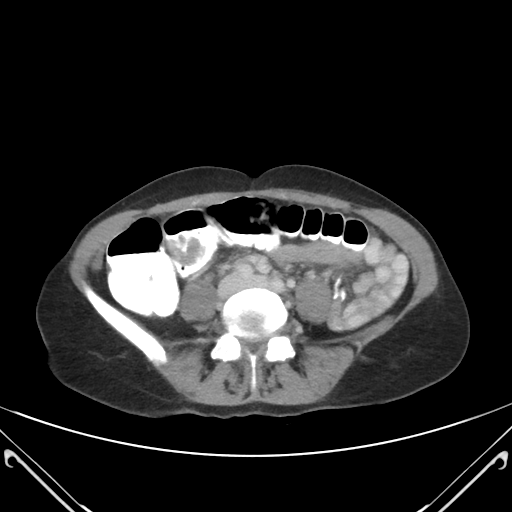 CT scan slice
The colon tumor is bounded by [x1=165, y1=234, x2=205, y2=264].